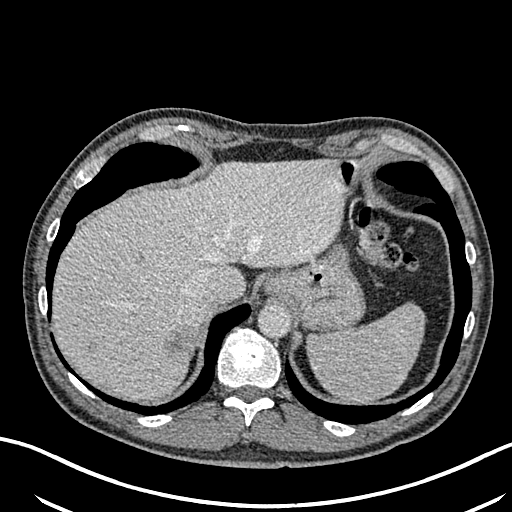 CT scan slice
Findings:
• liver: 53:159:340:398
• focal liver lesion: 164:329:193:359, 88:344:96:352